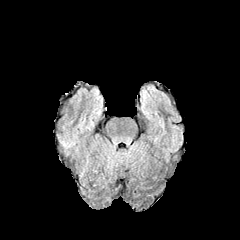
FLAIR magnetic resonance.
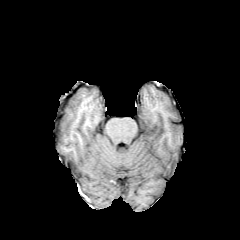
Same slice, T1-weighted MR.
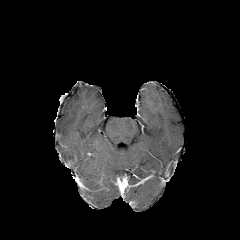
Post-contrast T1-weighted magnetic resonance.
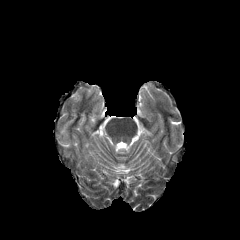
T2-weighted MR of the same slice.
Head
edema: [91,108,99,121]